CT. Slice 127/192. Field of view 500x500 mm. 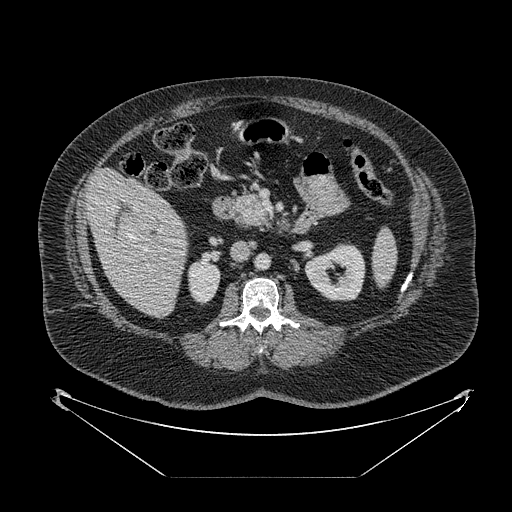
Annotated regions:
• pancreas: (x1=233, y1=193, x2=268, y2=228)